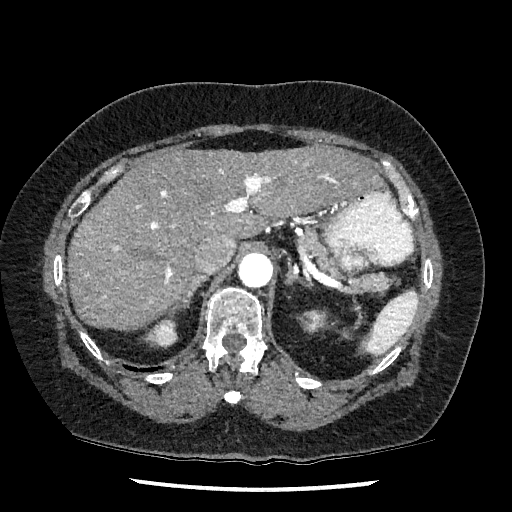

Computed tomography
Segmented structures:
* kidney: bbox(148, 320, 175, 345); bbox(314, 312, 322, 326)
* liver: bbox(69, 146, 385, 328)